CT image. 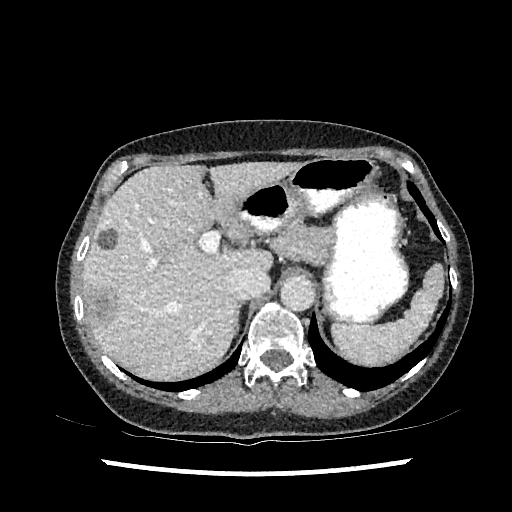
• hepatic lesion: x1=85, y1=285, x2=115, y2=325; x1=97, y1=229, x2=117, y2=249
• liver: x1=84, y1=162, x2=295, y2=377